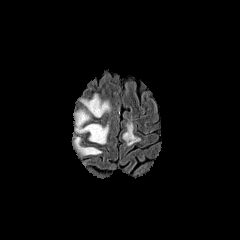
FLAIR MR image.
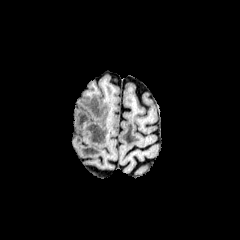
T1-weighted MRI.
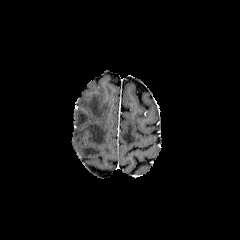
Same slice, post-contrast T1-weighted MR.
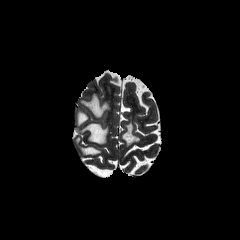
T2-weighted magnetic resonance.
240x240. Brain.
Edema — [x1=74, y1=109, x2=108, y2=144], [x1=74, y1=137, x2=101, y2=156], [x1=82, y1=94, x2=109, y2=117].